FLAIR MR.
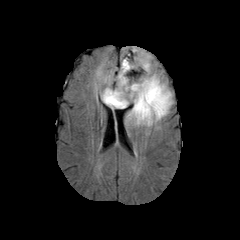
T1-weighted magnetic resonance.
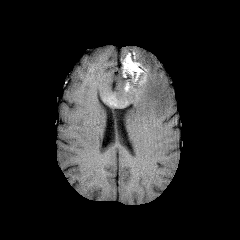
Post-contrast T1-weighted MR image.
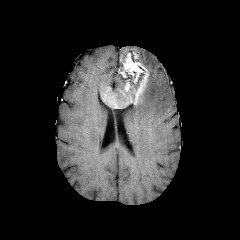
T2-weighted MR image.
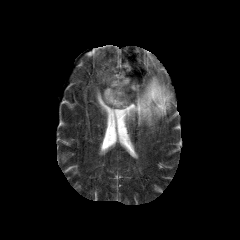
Head, 240x240 px
2 edema regions are bounded by box(126, 53, 173, 126); box(98, 70, 122, 98). 2 non-enhancing tumor core regions are located at box(110, 65, 146, 105); box(125, 54, 144, 66). 3 enhancing tumor regions appear at box(124, 59, 135, 71); box(130, 67, 148, 104); box(103, 88, 128, 107).